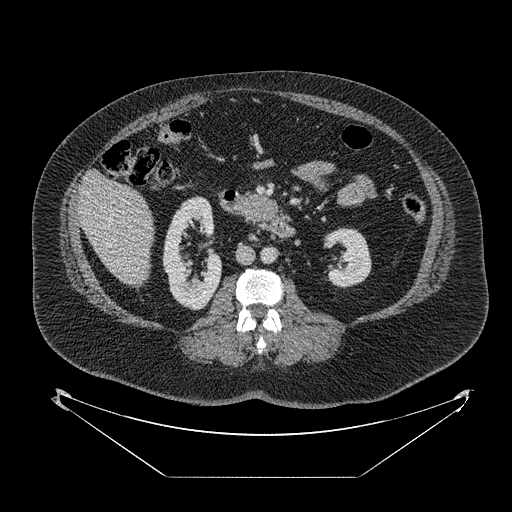 Abdomen | CT slice
Pancreas = [234, 193, 280, 223].
Pancreatic tumor = [251, 199, 271, 214].